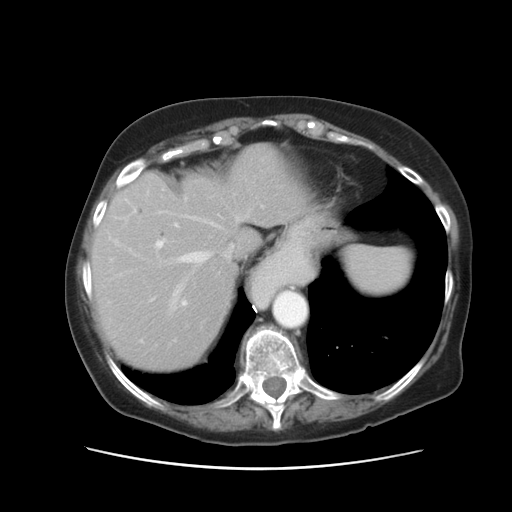
512x512 px, Abdomen, CT scan slice
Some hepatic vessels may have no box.
* hepatic vessel: left=155, top=240, right=163, bottom=248; left=133, top=209, right=135, bottom=212; left=158, top=212, right=160, bottom=213; left=179, top=216, right=250, bottom=266; left=174, top=224, right=176, bottom=226; left=169, top=286, right=185, bottom=310